FLAIR MR image.
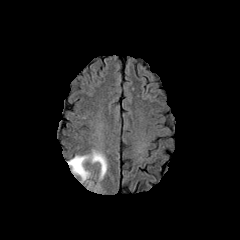
T1-weighted magnetic resonance.
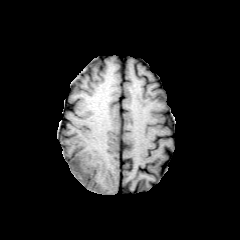
Post-contrast T1-weighted magnetic resonance.
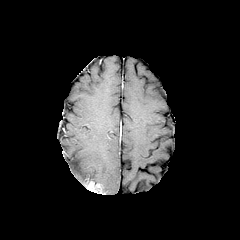
T2-weighted MR.
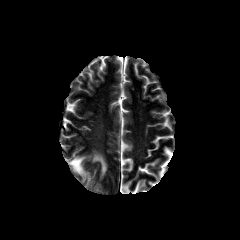
Edema = 67,149,107,182.
Enhancing tumor = 85,174,101,192.